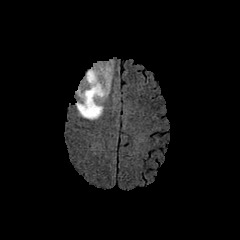
FLAIR MR.
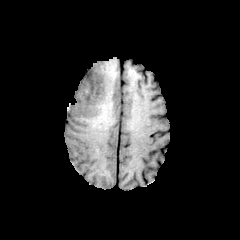
Same slice, T1-weighted MRI.
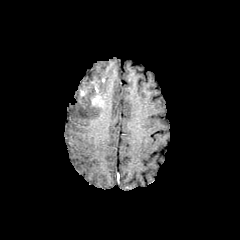
Post-contrast T1-weighted MR of the same slice.
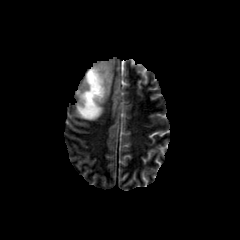
T2-weighted MRI.
{"enhancing_tumor": ["88, 76, 104, 96"], "edema": ["76, 66, 111, 120"]}